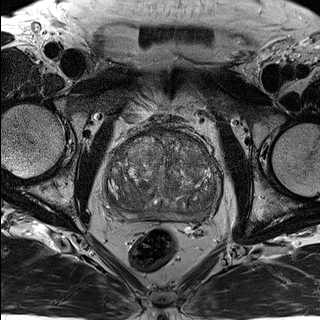
T2-weighted magnetic resonance.
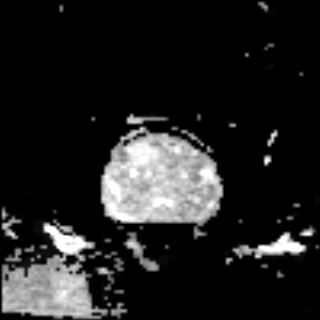
Same slice, ADC magnetic resonance.
Pelvis
prostate peripheral zone: rect(112, 203, 211, 219) | prostate transition zone: rect(106, 134, 218, 213)